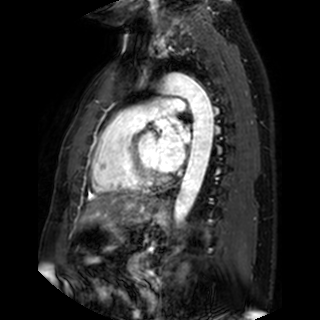
MR. The left atrium is at box=[157, 116, 190, 171].